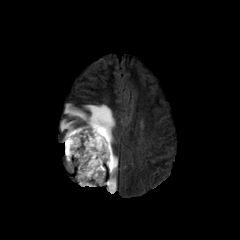
FLAIR MRI.
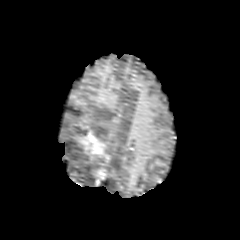
T1-weighted MR.
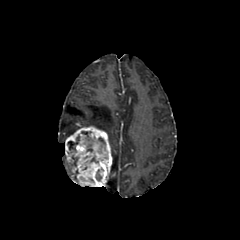
Same slice, post-contrast T1-weighted MRI.
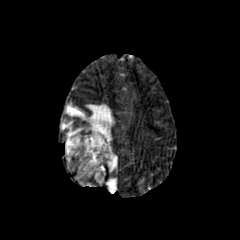
Same slice, T2-weighted MR.
The enhancing tumor is bounded by region(63, 124, 113, 186). 3 edema regions are bounded by region(107, 152, 117, 193); region(64, 104, 114, 144); region(60, 119, 75, 136).